Liver | CT 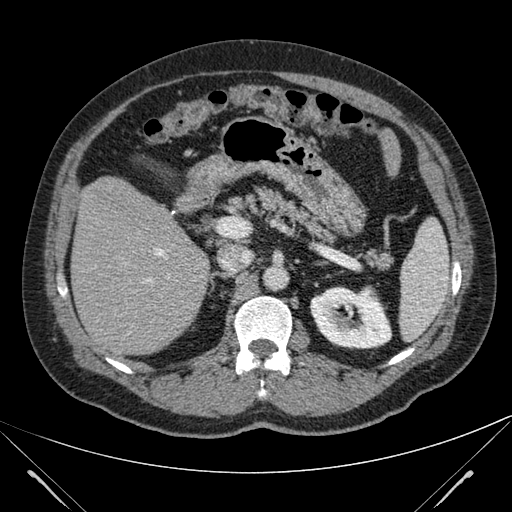

{"liver": ["region(379, 129, 397, 174)", "region(69, 177, 207, 365)"], "kidney": ["region(311, 288, 391, 347)"]}